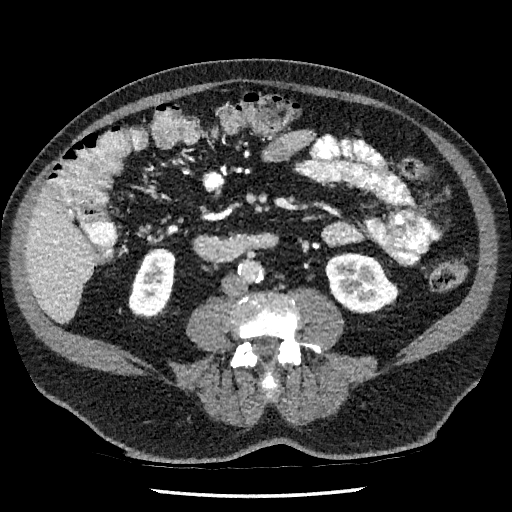

CT slice; 512x512 px
2 kidney regions are located at (x1=326, y1=254, x2=396, y2=311), (x1=129, y1=250, x2=174, y2=315). The liver appears at (x1=26, y1=189, x2=94, y2=322).